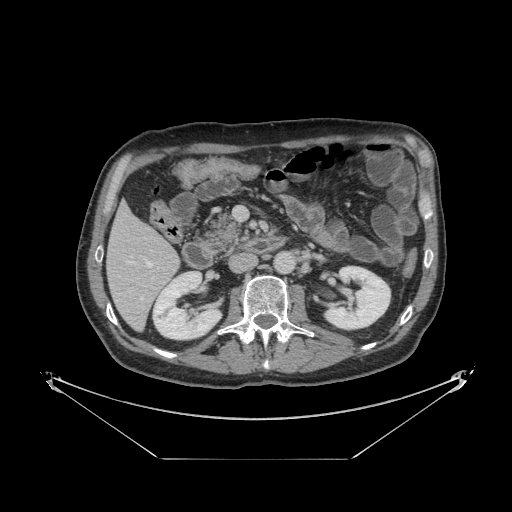
CT slice.
pancreas:
  - box=[202, 212, 240, 251]